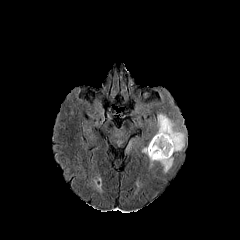
FLAIR MR image.
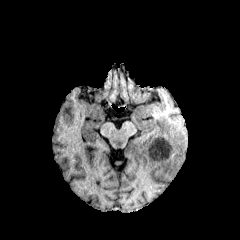
T1-weighted MR image.
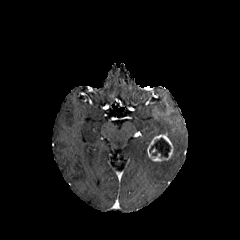
Post-contrast T1-weighted MRI.
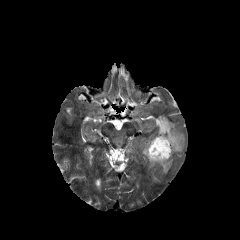
T2-weighted MR image of the same slice.
{"enhancing_tumor": ["x1=147, y1=133, x2=173, y2=162"], "non-enhancing_tumor_core": ["x1=149, y1=138, x2=171, y2=157"], "edema": ["x1=159, y1=157, x2=174, y2=172", "x1=154, y1=113, x2=184, y2=152"]}